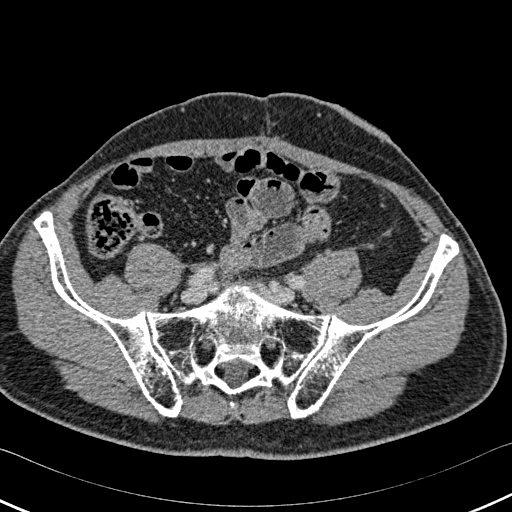 Computed tomography

bone:
  - left=34, top=212, right=458, bottom=418